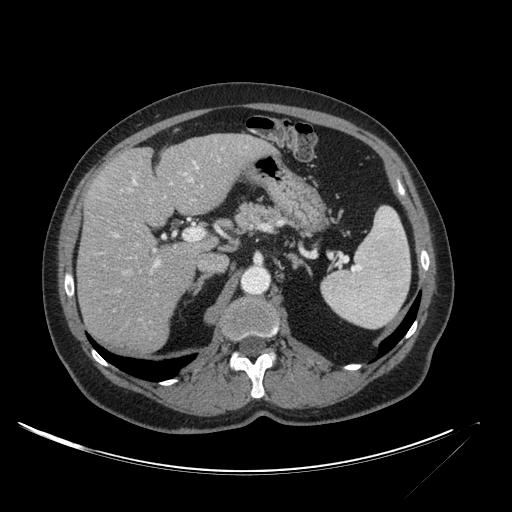 CT
<segmentation>
  <liver>(left=77, top=134, right=277, bottom=351)</liver>
</segmentation>